Slice 73 of 155
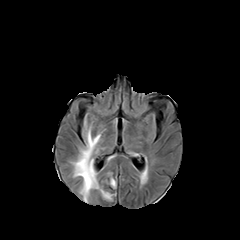
FLAIR magnetic resonance.
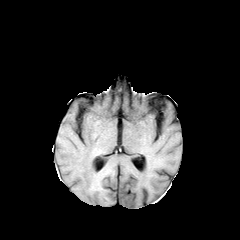
T1-weighted MR.
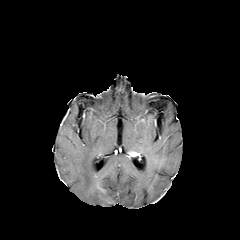
Post-contrast T1-weighted MR image of the same slice.
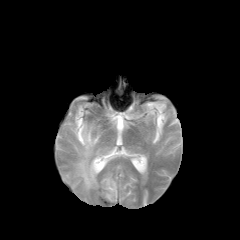
T2-weighted MR.
{
  "edema": [
    "box=[106, 177, 116, 189]",
    "box=[72, 124, 115, 201]"
  ]
}